Image size 240x240, Head, Slice index 107
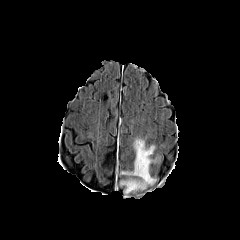
FLAIR MR.
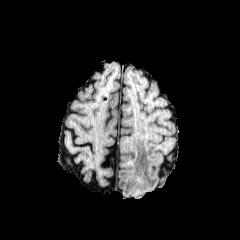
T1-weighted MR image.
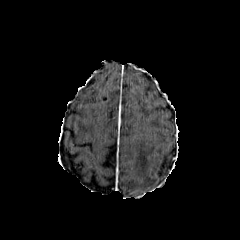
Post-contrast T1-weighted MR.
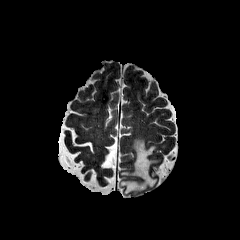
T2-weighted MRI of the same slice.
The edema is located at bbox=[119, 138, 160, 198].